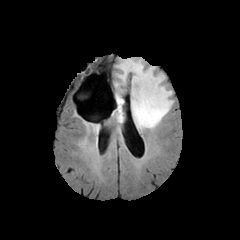
FLAIR MR.
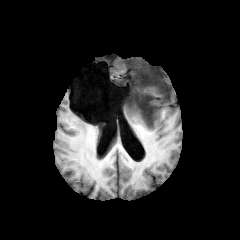
T1-weighted MRI.
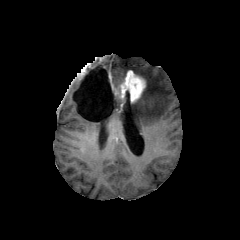
Post-contrast T1-weighted MRI.
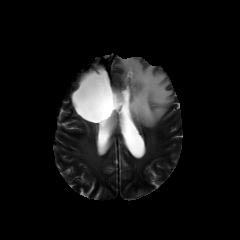
T2-weighted MRI.
Brain
Non-enhancing tumor core — bbox=[132, 70, 150, 103]; bbox=[114, 88, 131, 119].
Enhancing tumor — bbox=[116, 70, 145, 103].
Edema — bbox=[112, 108, 123, 123]; bbox=[116, 58, 173, 132].